CT image; Field of view 400 mm wide, 0.80 mm slice spacing; Liver 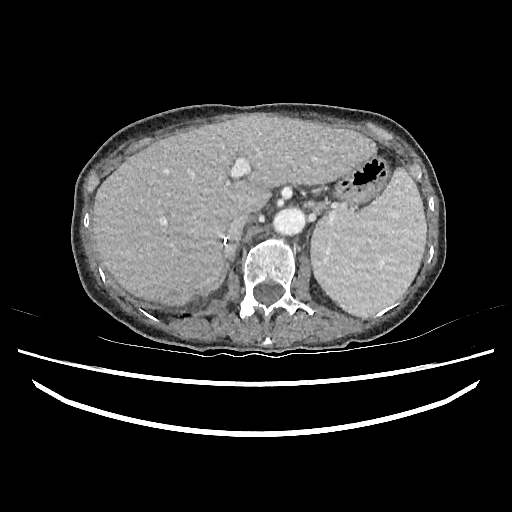 The liver is at l=94, t=114, r=374, b=304.